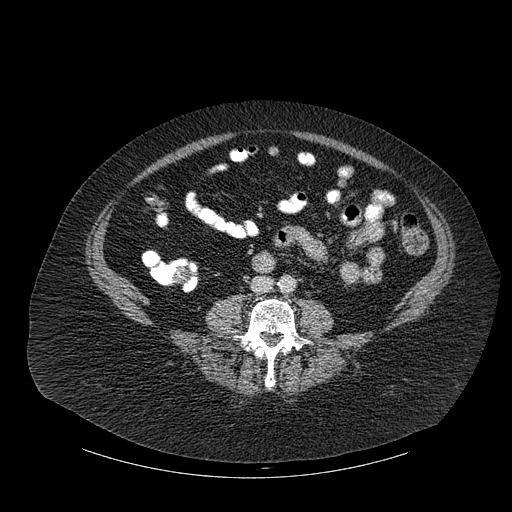
CT slice
The bone is at left=238, top=299, right=307, bottom=386.